Slice 13/47, Medial temporal lobe, MRI slice, 41x48 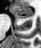 {
  "posterior_hippocampus": [
    "rect(19, 17, 29, 18)"
  ],
  "anterior_hippocampus": [
    "rect(12, 6, 34, 16)"
  ]
}